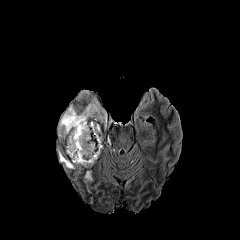
FLAIR MR image.
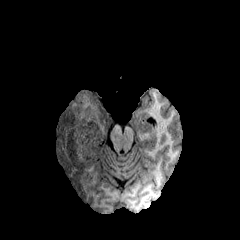
T1-weighted MR image.
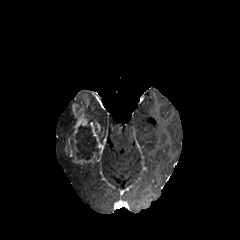
Same slice, post-contrast T1-weighted MR image.
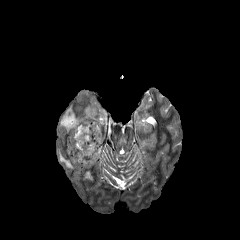
T2-weighted MRI of the same slice.
Head
{"non-enhancing_tumor_core": [{"x1": 66, "y1": 90, "x2": 90, "y2": 136}, {"x1": 74, "y1": 125, "x2": 97, "y2": 160}], "enhancing_tumor": [{"x1": 64, "y1": 94, "x2": 104, "y2": 168}], "edema": [{"x1": 56, "y1": 103, "x2": 71, "y2": 143}, {"x1": 86, "y1": 97, "x2": 107, "y2": 129}, {"x1": 56, "y1": 144, "x2": 75, "y2": 170}, {"x1": 84, "y1": 171, "x2": 91, "y2": 182}]}